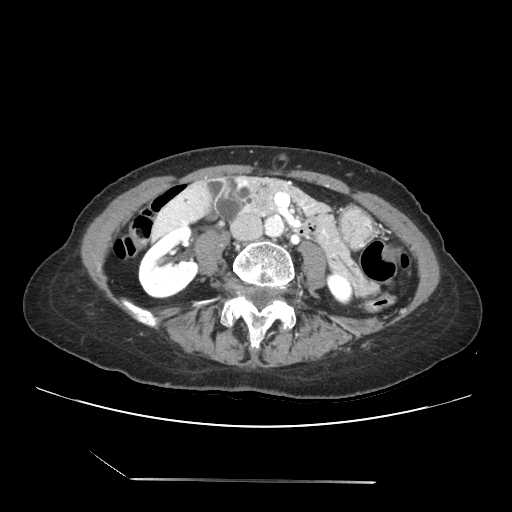
Abdomen; CT slice; 512x512 px

The pancreas lies within 215 175 380 300.